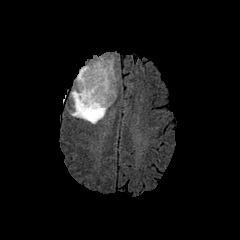
FLAIR MRI.
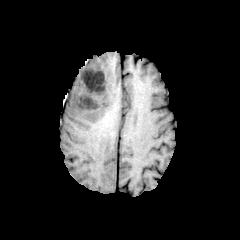
T1-weighted MR image of the same slice.
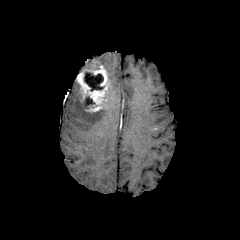
Post-contrast T1-weighted MR of the same slice.
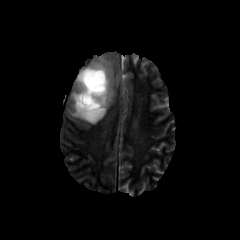
Same slice, T2-weighted magnetic resonance.
240x240. Brain.
{
  "enhancing_tumor": [
    "(76, 60, 110, 112)"
  ],
  "non-enhancing_tumor_core": [
    "(81, 96, 94, 106)",
    "(84, 72, 103, 90)"
  ],
  "edema": [
    "(68, 57, 114, 124)"
  ]
}